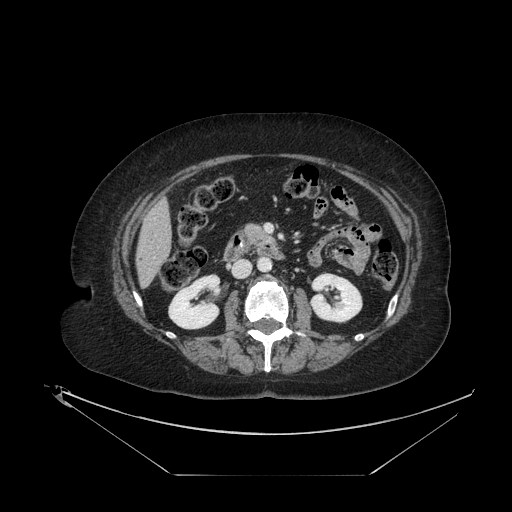
512x512, Computed tomography

The pancreas lies within left=244, top=224, right=273, bottom=248.